Head | Slice 42 of 155 | 240x240
FLAIR magnetic resonance.
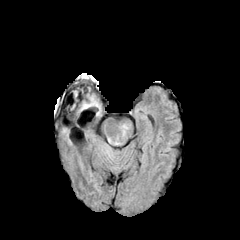
T1-weighted MR image.
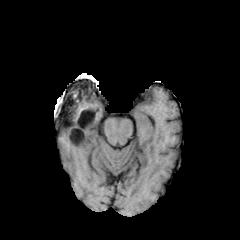
Post-contrast T1-weighted MR image.
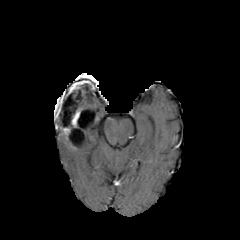
T2-weighted MR.
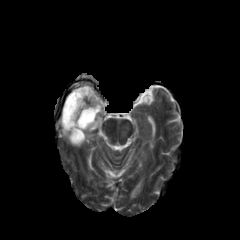
Edema = [77,90,101,115].